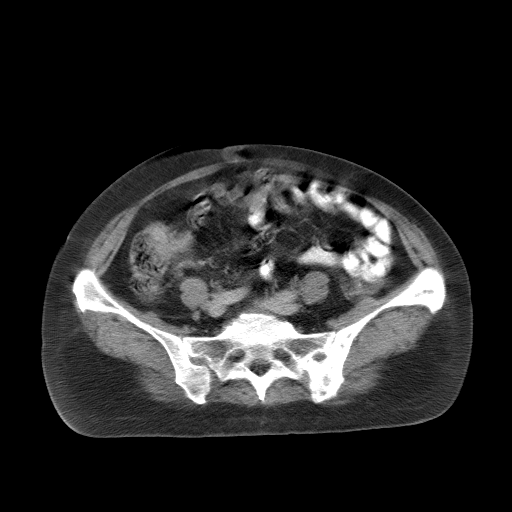
CT image
<segmentation>
  <colon_tumor>[x1=146, y1=224, x2=189, y2=256]</colon_tumor>
</segmentation>